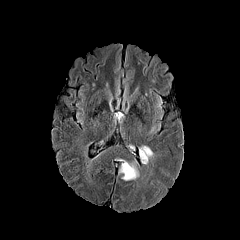
FLAIR magnetic resonance.
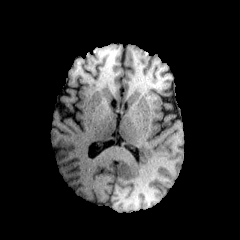
T1-weighted MRI.
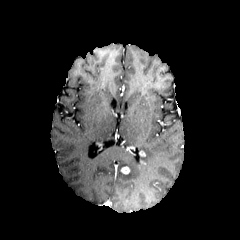
Post-contrast T1-weighted MR image of the same slice.
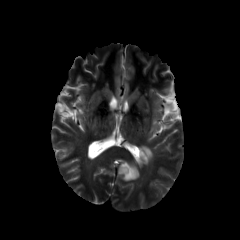
Same slice, T2-weighted MR image.
Brain
Enhancing tumor: 119,166,129,174.
Edema: 115,159,139,180; 138,146,152,165.